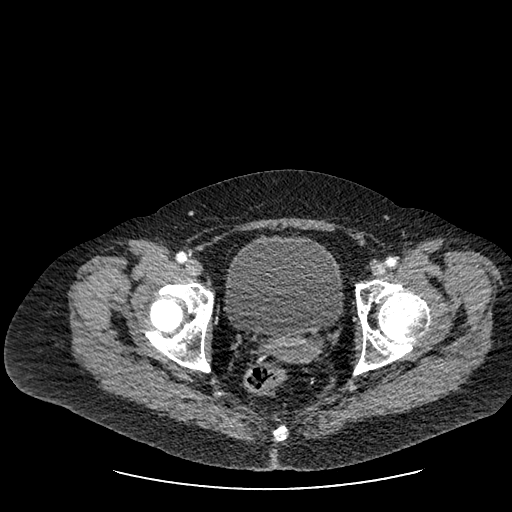

CT
Urinary bladder — [225,234,342,337].